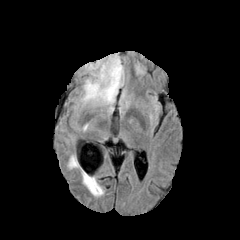
FLAIR MR image.
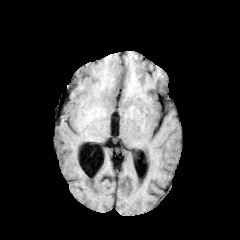
T1-weighted MR.
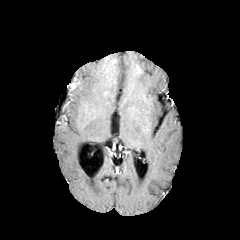
Post-contrast T1-weighted MRI of the same slice.
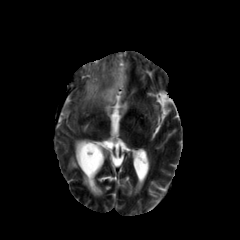
T2-weighted magnetic resonance of the same slice.
240x240.
2 edema regions are located at 81:55:125:113, 67:152:104:197.